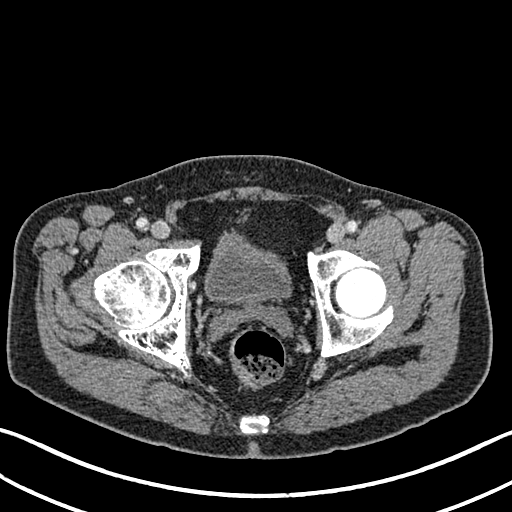

CT scan slice; 512x512
The urinary bladder is located at region(204, 233, 291, 306).